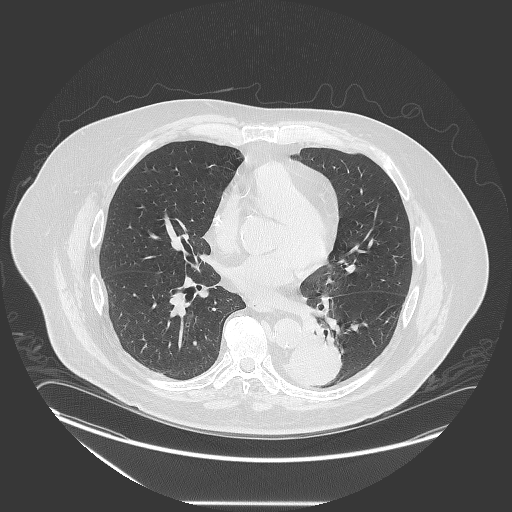

CT slice, Thorax

{
  "lung_tumor": [
    "bbox=[283, 312, 347, 388]"
  ]
}